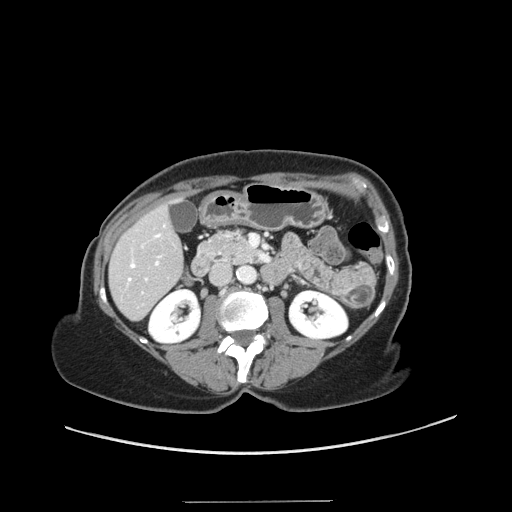 CT
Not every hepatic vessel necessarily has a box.
4 hepatic vessel regions are bounded by 131,261,135,266; 129,278,130,280; 156,234,159,236; 156,256,160,264.